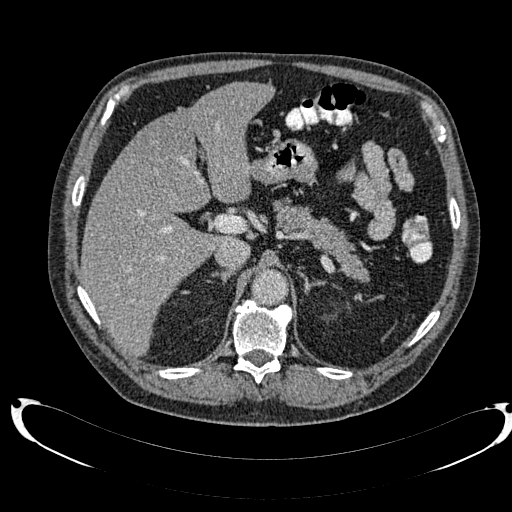 Liver | CT slice

Focal liver lesion: bounding box (x1=138, y1=114, x2=189, y2=171).
Liver: bounding box (x1=81, y1=82, x2=274, y2=355).